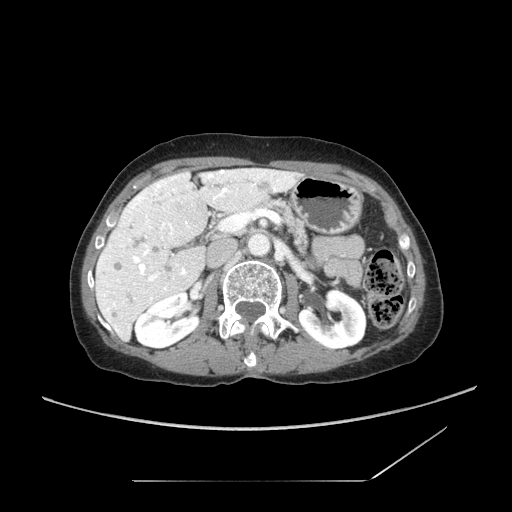

CT image

The pancreas is at (x1=261, y1=200, x2=308, y2=258).